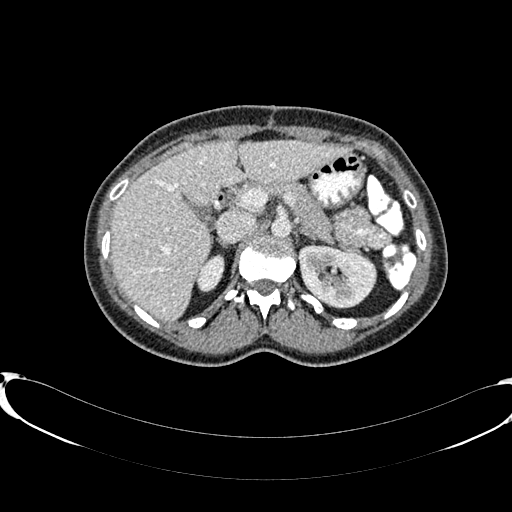
512x512 | Abdomen | CT scan slice
Annotated regions:
• liver: region(110, 141, 348, 320)
• kidney: region(300, 247, 374, 306); region(199, 258, 222, 289)